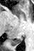
Magnetic resonance. Medial temporal lobe.

The posterior hippocampus is at bbox=[10, 35, 23, 45].